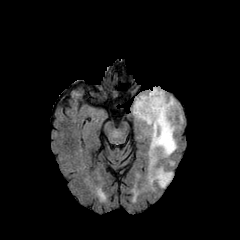
FLAIR MR image.
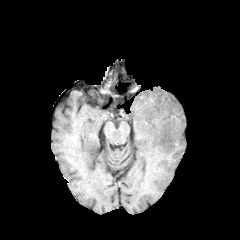
T1-weighted MR image.
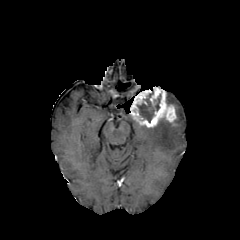
Post-contrast T1-weighted MRI of the same slice.
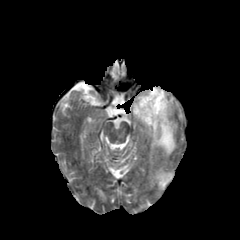
Same slice, T2-weighted magnetic resonance.
The enhancing tumor lies within region(130, 87, 175, 127). The non-enhancing tumor core is at region(137, 99, 153, 122). 3 edema regions are located at region(148, 120, 177, 164); region(168, 96, 182, 121); region(154, 168, 172, 186).